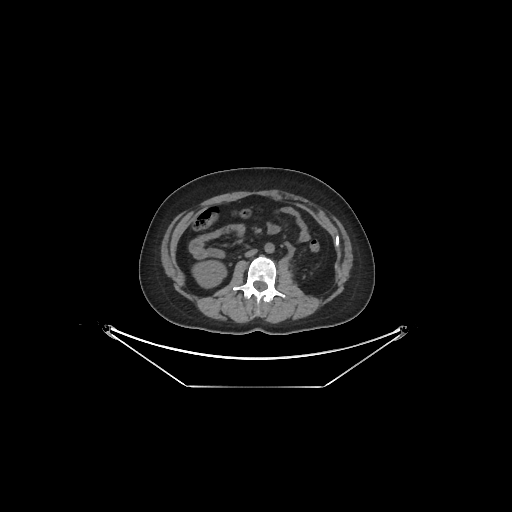
Computed tomography
• kidney: (x1=193, y1=261, x2=225, y2=287)